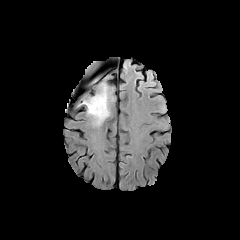
FLAIR MR.
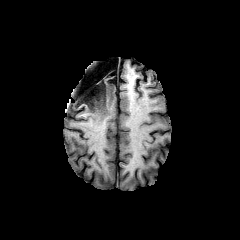
T1-weighted magnetic resonance of the same slice.
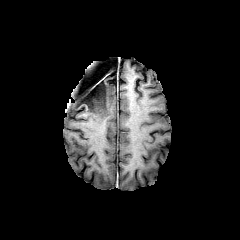
Post-contrast T1-weighted MRI of the same slice.
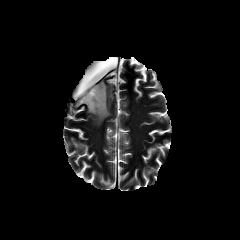
T2-weighted MR image.
Head.
non-enhancing_tumor_core:
  - <bbox>82, 80, 104, 105</bbox>
edema:
  - <bbox>80, 83, 113, 125</bbox>